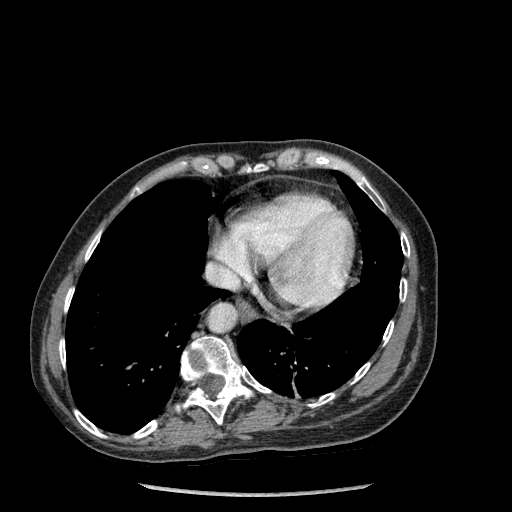

CT scan slice | 512x512
Bone: region(59, 339, 65, 367); region(175, 336, 271, 424); region(399, 278, 407, 301); region(85, 231, 101, 260); region(351, 362, 370, 383); region(64, 287, 74, 312); region(131, 187, 141, 196); region(308, 393, 335, 407); region(332, 160, 385, 211); region(401, 232, 410, 256); region(383, 321, 393, 345); region(246, 164, 267, 172); region(74, 410, 106, 438); region(133, 420, 157, 438).
Lung: region(237, 172, 402, 398); region(65, 180, 229, 433).